Head. Field of view 240x240 mm.
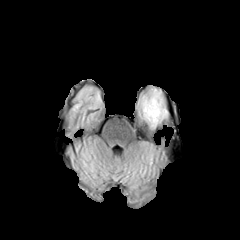
FLAIR magnetic resonance.
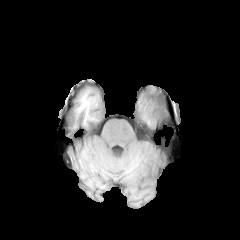
T1-weighted MRI of the same slice.
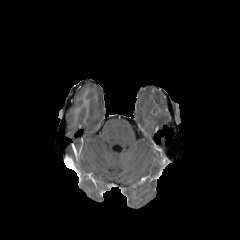
Same slice, post-contrast T1-weighted MR image.
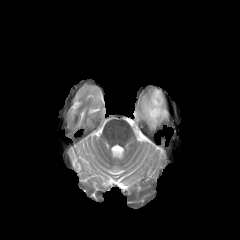
T2-weighted MR of the same slice.
The edema is located at (137,87,168,129). The non-enhancing tumor core is located at (150,89,167,117).